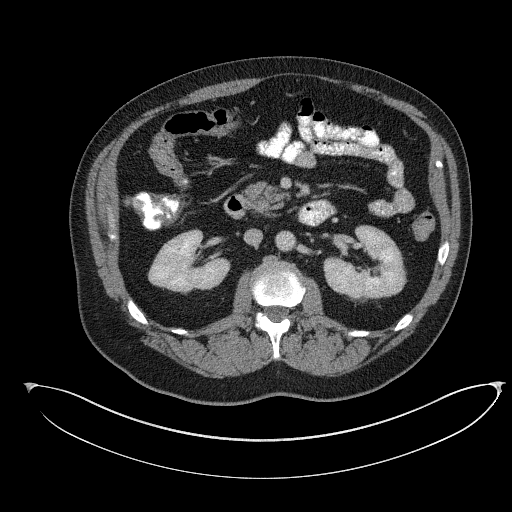

CT image
Annotated regions:
* pancreas: [x1=245, y1=182, x2=286, y2=214]